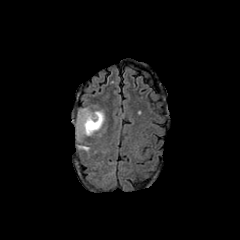
FLAIR MR image.
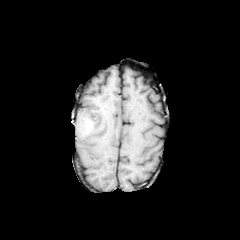
Same slice, T1-weighted MRI.
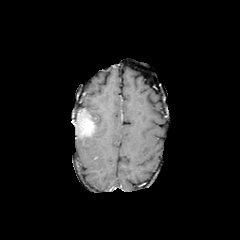
Post-contrast T1-weighted MR.
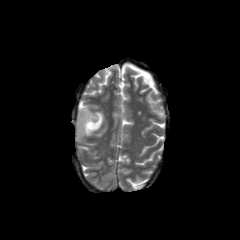
Same slice, T2-weighted MRI.
Brain
Enhancing tumor: [76, 108, 96, 138].
Edema: [85, 108, 104, 135].